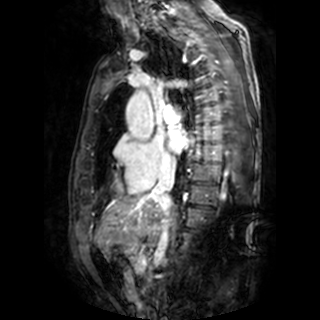 320x320. MR. The left atrium is located at [167, 130, 188, 153].